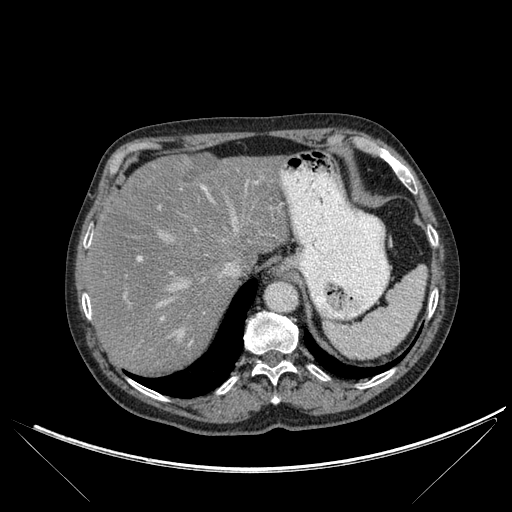

Image size 512x512 | CT scan slice
liver: 87 153 290 376 | lung: 304 332 405 378, 128 279 257 398 | bone: 217 377 236 393, 308 365 328 380, 83 232 92 247, 252 360 296 384, 244 312 297 354, 82 294 91 318, 128 379 166 400, 272 394 279 403, 428 226 437 245, 429 289 437 315, 379 150 416 192, 358 369 394 388 | liver lesion: 184 154 218 179